Pelvis | Slice 84 of 689 | CT slice

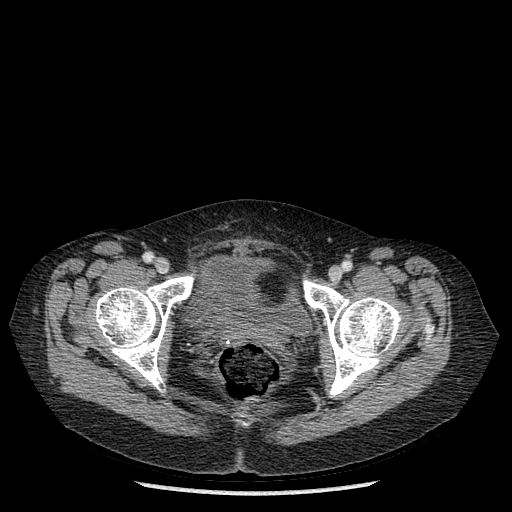

{"bone": ["<bbox>303, 279, 403, 397</bbox>", "<bbox>422, 317, 433, 345</bbox>", "<bbox>92, 275, 193, 390</bbox>"], "urinary_bladder": ["<bbox>190, 254, 302, 343</bbox>"]}